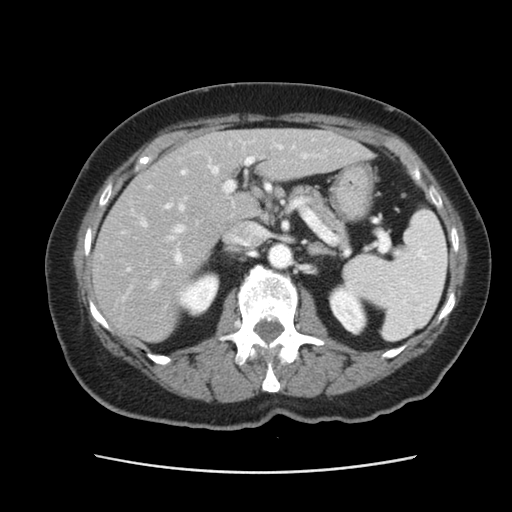

CT slice
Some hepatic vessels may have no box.
12 hepatic vessel regions appear at 168:225:183:240, 128:268:130:270, 152:281:157:287, 182:171:185:174, 224:182:233:191, 210:167:218:173, 178:204:184:210, 226:224:265:245, 175:254:181:262, 245:157:256:164, 293:146:294:148, 166:204:171:208.